Head, Field of view 240 mm wide, 1.00 mm slice spacing
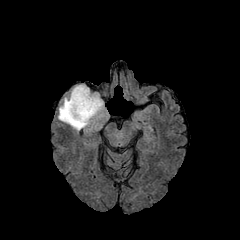
FLAIR magnetic resonance.
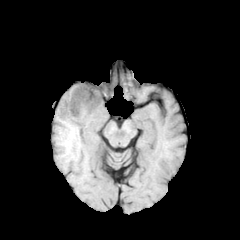
Same slice, T1-weighted MRI.
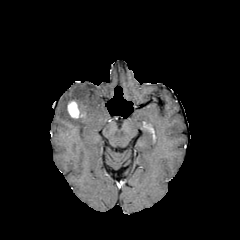
Post-contrast T1-weighted MR.
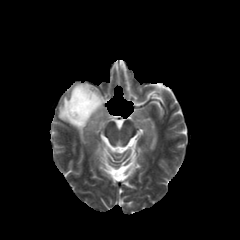
T2-weighted MRI.
Annotated regions:
• edema: 58,84,104,130
• enhancing tumor: 66,101,86,118